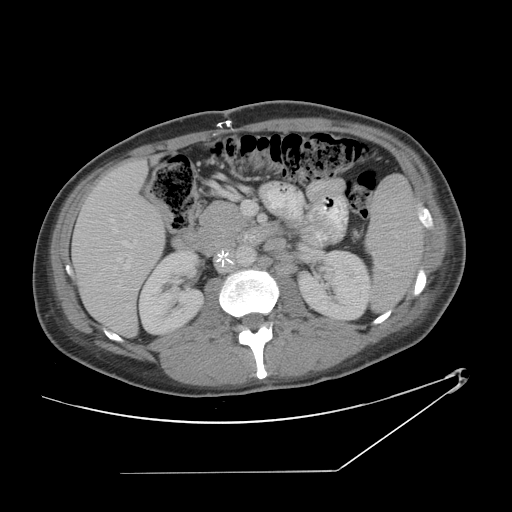 Abdomen, CT

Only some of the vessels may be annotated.
6 hepatic vessel regions are located at (x1=114, y1=228, x2=117, y2=232), (x1=123, y1=241, x2=136, y2=247), (x1=116, y1=286, x2=124, y2=288), (x1=114, y1=266, x2=116, y2=274), (x1=117, y1=254, x2=131, y2=269), (x1=108, y1=332, x2=117, y2=335).